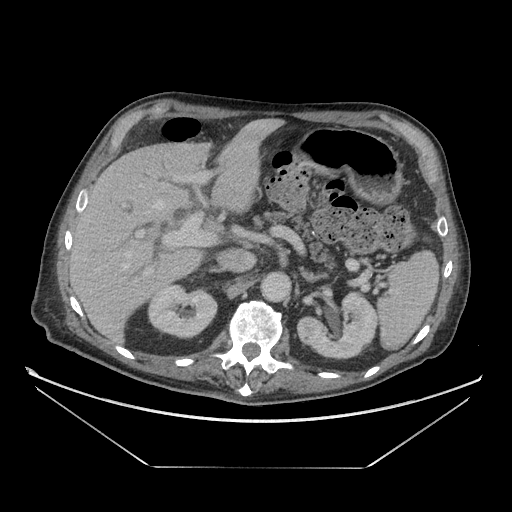

Abdomen. CT image.
Pancreas: bounding box x1=264, y1=213, x2=335, y2=267.